Brain
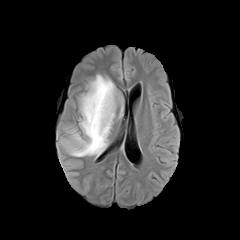
FLAIR MRI.
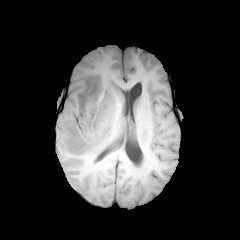
T1-weighted magnetic resonance of the same slice.
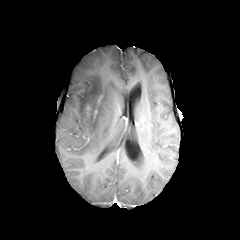
Post-contrast T1-weighted MR of the same slice.
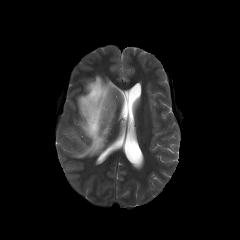
T2-weighted MR.
{
  "edema": [
    "bbox(64, 74, 118, 158)"
  ]
}